FLAIR MRI.
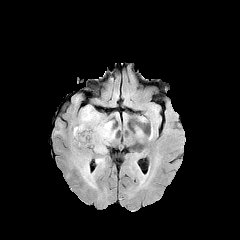
T1-weighted magnetic resonance.
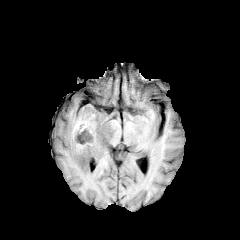
Post-contrast T1-weighted magnetic resonance.
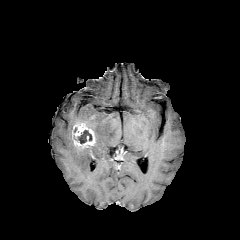
T2-weighted MR.
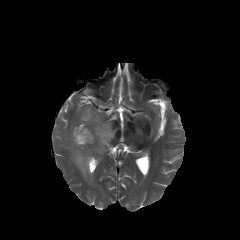
Brain
Enhancing tumor — [71,122,95,148].
Edema — [74,153,104,188], [79,105,117,154].
Non-enhancing tumor core — [79,130,91,143].